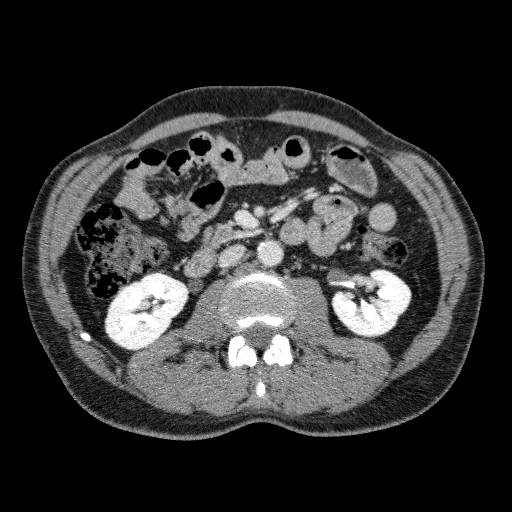 CT scan slice, Abdomen

Segmented structures:
- kidney: (106,273,187,348), (333,270,409,335)